Field of view 400 mm wide, 0.80 mm slice spacing; CT; 512x512
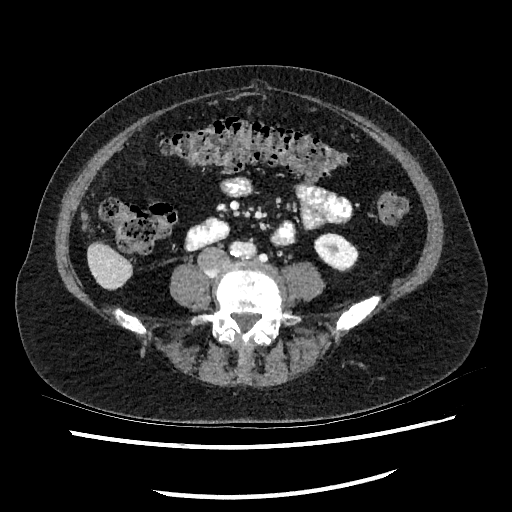 Liver = bbox=[88, 243, 131, 288].
Kidney = bbox=[315, 234, 356, 268].